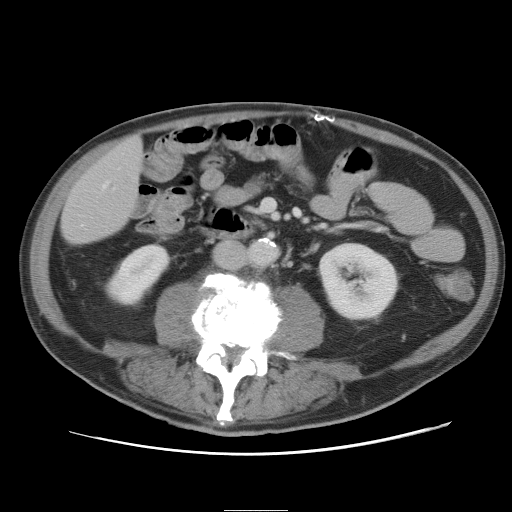
CT scan slice, Abdomen, 512x512 px
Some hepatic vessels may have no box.
Hepatic vessel — x1=135, y1=137, x2=138, y2=141; x1=104, y1=184, x2=106, y2=187.